CT. Slice 69/148. 512x512 px.
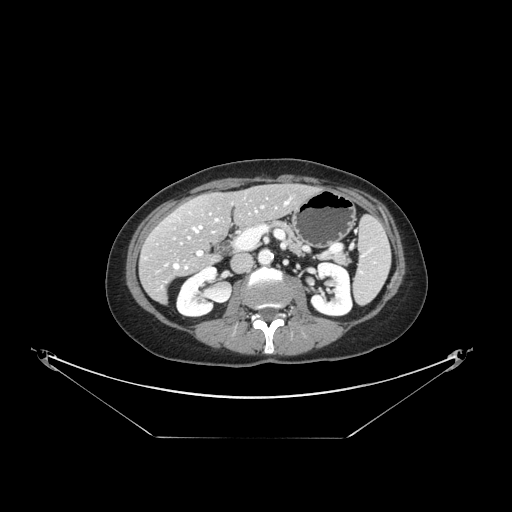

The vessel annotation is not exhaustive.
Annotated regions:
- hepatic vessel: 197:251:201:255, 193:226:201:232